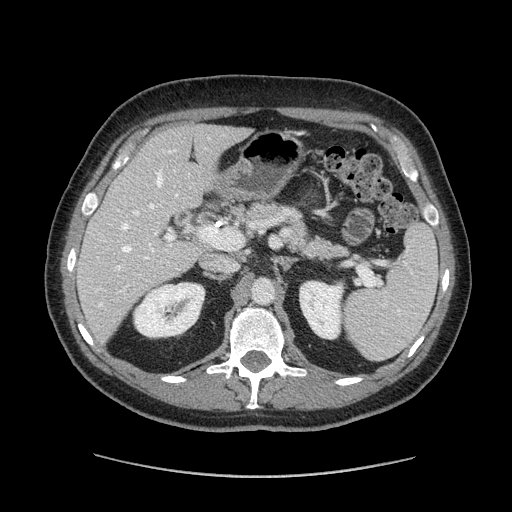 CT; 512x512 px

{"pancreas": ["246:204:346:258"]}